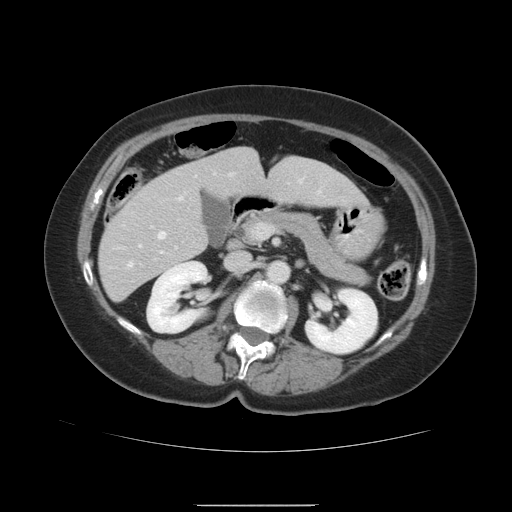 CT, 512x512 px
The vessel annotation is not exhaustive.
Hepatic vessel — 141:264:142:265, 251:223:259:238, 215:172:216:174, 175:244:180:248, 299:178:304:182, 127:262:133:268, 178:197:183:199, 158:231:166:239, 155:259:157:260, 229:172:234:176, 182:236:201:245, 151:226:153:228, 139:245:141:247, 318:191:321:193, 160:251:167:253.